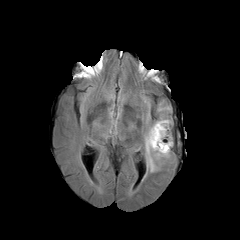
FLAIR MR image.
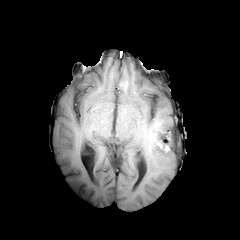
Same slice, T1-weighted MRI.
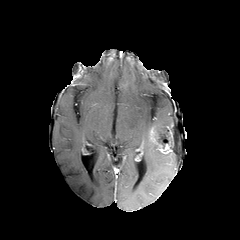
Post-contrast T1-weighted MR of the same slice.
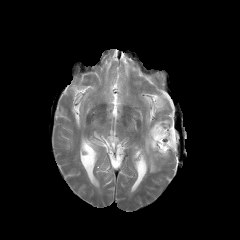
T2-weighted magnetic resonance.
Brain. 240x240 px.
The enhancing tumor is at bbox=[150, 130, 172, 154]. 6 edema regions are bounded by bbox=[105, 86, 115, 101]; bbox=[143, 98, 151, 111]; bbox=[118, 94, 124, 107]; bbox=[106, 124, 115, 137]; bbox=[138, 101, 172, 172]; bbox=[107, 105, 119, 125].